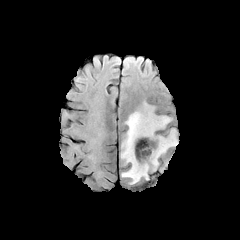
FLAIR MRI.
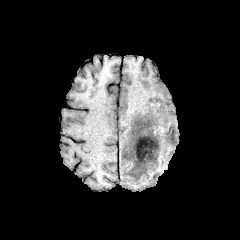
T1-weighted MR image of the same slice.
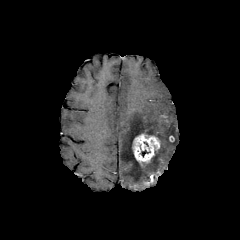
Same slice, post-contrast T1-weighted MR.
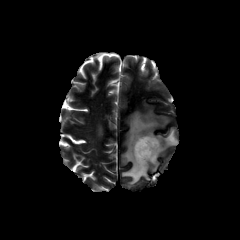
T2-weighted MRI of the same slice.
Brain
The enhancing tumor lies within bbox=[133, 134, 159, 162]. The edema appears at bbox=[121, 112, 178, 184].